Field of view 240x240 mm, Head, Image size 240x240
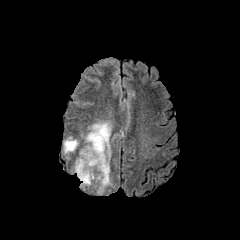
FLAIR magnetic resonance.
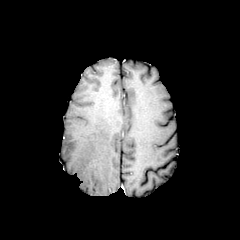
T1-weighted MRI.
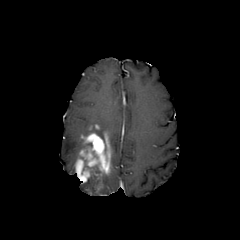
Post-contrast T1-weighted MRI of the same slice.
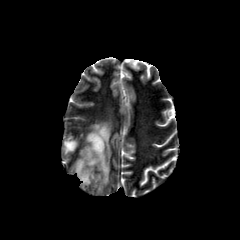
T2-weighted magnetic resonance.
<segmentation>
  <enhancing_tumor>79:132:111:174, 75:159:89:182</enhancing_tumor>
  <edema>87:121:112:137, 63:136:79:154, 80:167:94:187, 97:173:111:193</edema>
</segmentation>